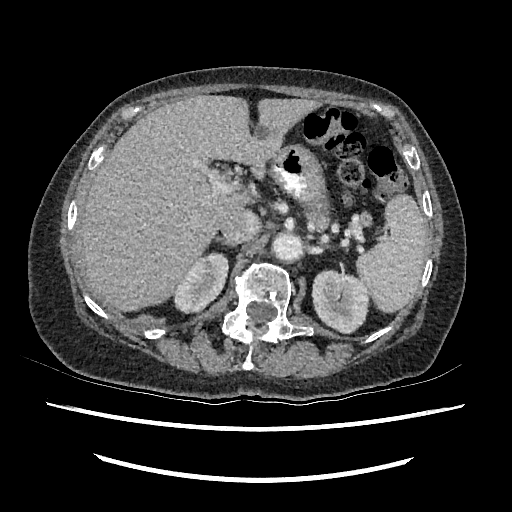
CT image
<segmentation>
  <kidney>[174, 254, 228, 312], [312, 271, 369, 332]</kidney>
  <liver>[83, 95, 320, 311]</liver>
  <focal_liver_lesion>[255, 124, 269, 138]</focal_liver_lesion>
</segmentation>